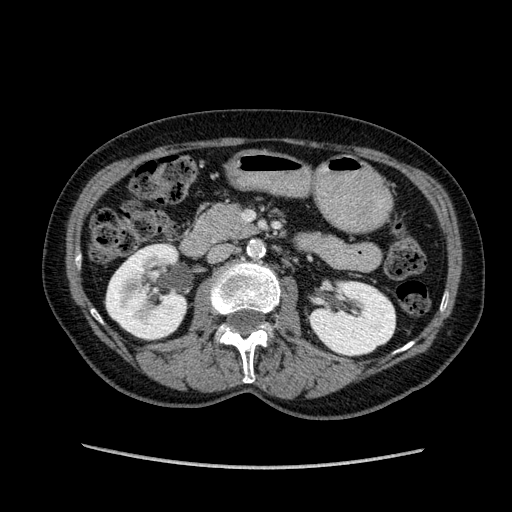
Abdomen; 512x512 px; CT image

2 kidney regions are located at [310, 281, 394, 355], [106, 244, 185, 338].